Abdomen | Slice index 182 | CT image 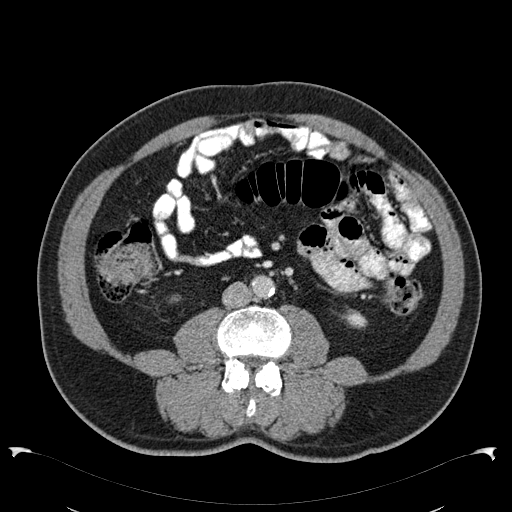

The kidney is bounded by 343:310:366:327.